Slice index 5, CT scan slice, Abdomen
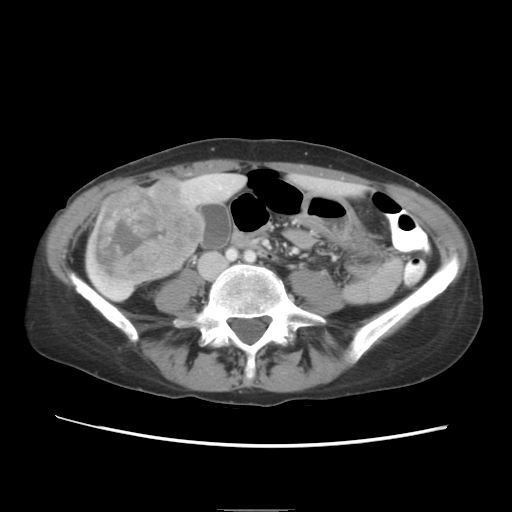

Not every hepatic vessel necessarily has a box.
liver_tumor:
  - (x1=93, y1=177, x2=201, y2=281)
hepatic_vessel:
  - (x1=218, y1=185, x2=220, y2=188)